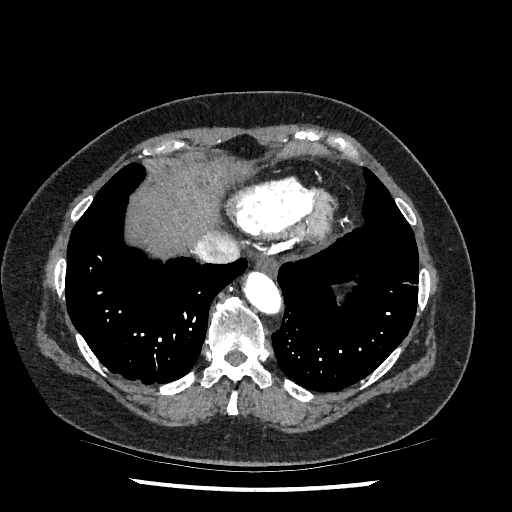
Image size 512x512 | CT image
Liver = bbox=[132, 162, 243, 250].